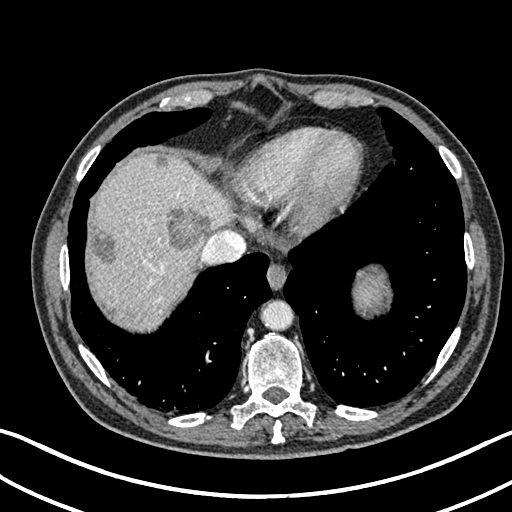
CT scan slice. Liver.
{"focal_liver_lesion": ["region(166, 209, 208, 251)", "region(157, 156, 169, 168)", "region(91, 229, 114, 264)"], "liver": ["region(89, 153, 231, 327)"]}